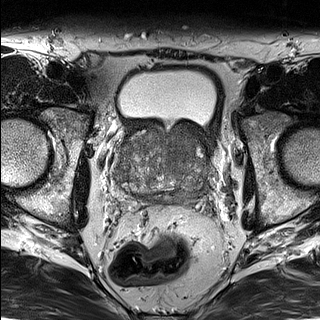
T2-weighted MR image.
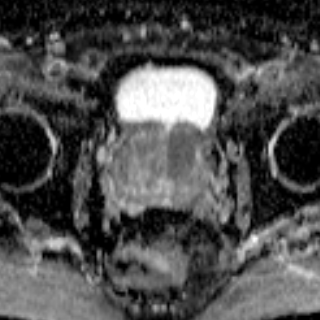
ADC MRI.
Pelvis.
prostate_transition_zone:
  - [119, 123, 206, 192]